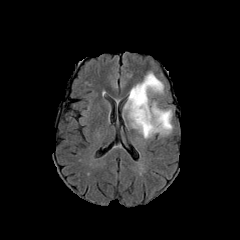
FLAIR MR.
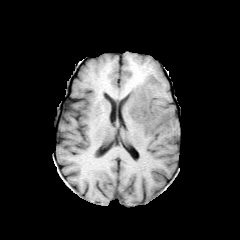
Same slice, T1-weighted MR image.
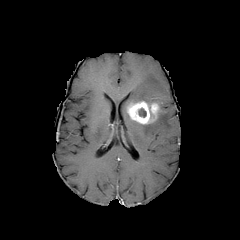
Post-contrast T1-weighted MR image of the same slice.
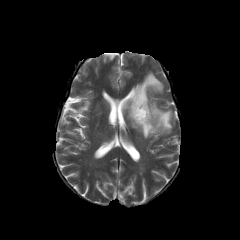
T2-weighted MR of the same slice.
Head
Segmented structures:
- non-enhancing tumor core: 138, 109, 146, 117
- edema: 130, 109, 172, 138; 128, 73, 163, 102
- enhancing tumor: 124, 100, 160, 124